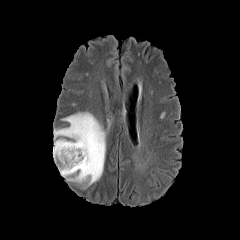
FLAIR MR.
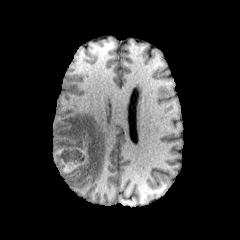
T1-weighted MR image.
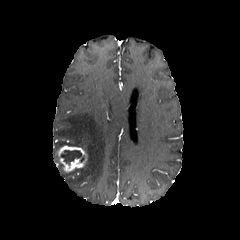
Same slice, post-contrast T1-weighted MRI.
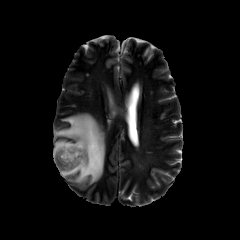
T2-weighted MR of the same slice.
Enhancing tumor — <bbox>57, 145, 86, 172</bbox>.
Edema — <bbox>53, 112, 108, 189</bbox>.
Non-enhancing tumor core — <bbox>61, 149, 81, 165</bbox>, <bbox>53, 148, 65, 173</bbox>.